FLAIR MR image.
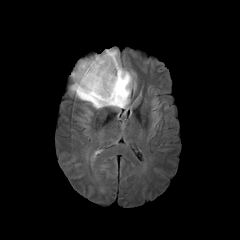
T1-weighted magnetic resonance.
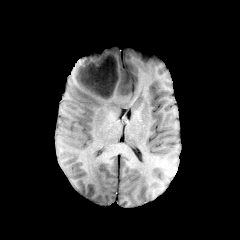
Post-contrast T1-weighted magnetic resonance.
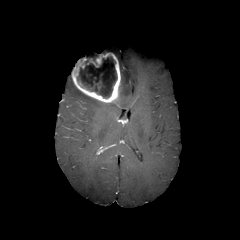
T2-weighted MRI.
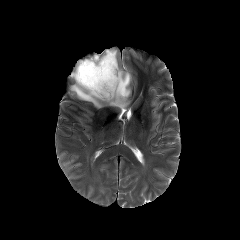
* enhancing tumor: bbox(72, 53, 120, 104)
* non-enhancing tumor core: bbox(77, 54, 117, 97)
* edema: bbox(69, 48, 135, 111)